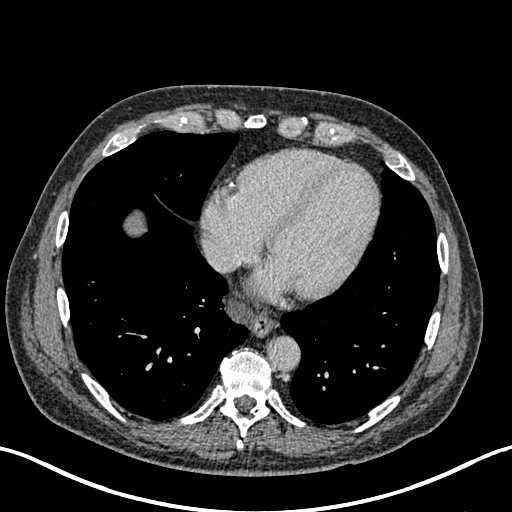
CT scan slice, Liver
Liver — [x1=126, y1=214, x2=144, y2=234].